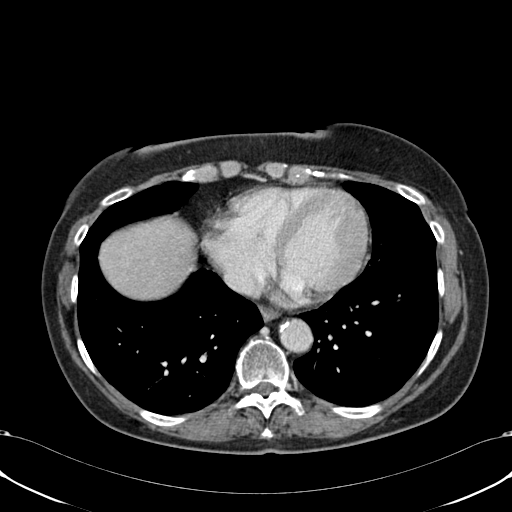

CT image, 512x512 px, Liver

<segmentation>
  <liver>101:222:188:297</liver>
</segmentation>